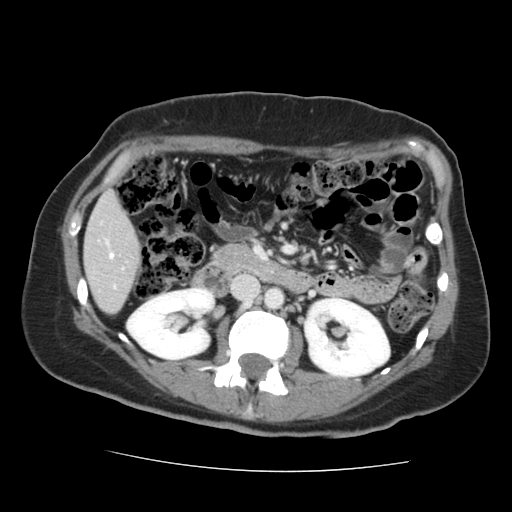
CT. Abdomen. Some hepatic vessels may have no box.
Hepatic vessel at x1=109 y1=253 x2=112 y2=257.